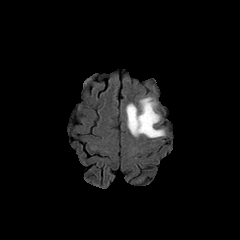
FLAIR MR image.
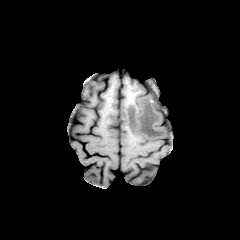
T1-weighted MR image of the same slice.
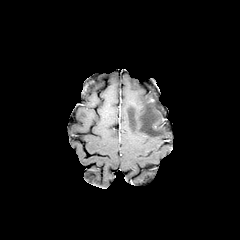
Post-contrast T1-weighted magnetic resonance of the same slice.
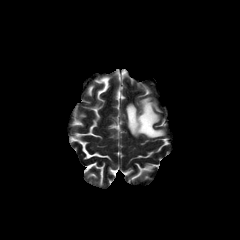
T2-weighted MR.
Head
<segmentation>
  <edema>bbox=[126, 97, 165, 137]</edema>
</segmentation>